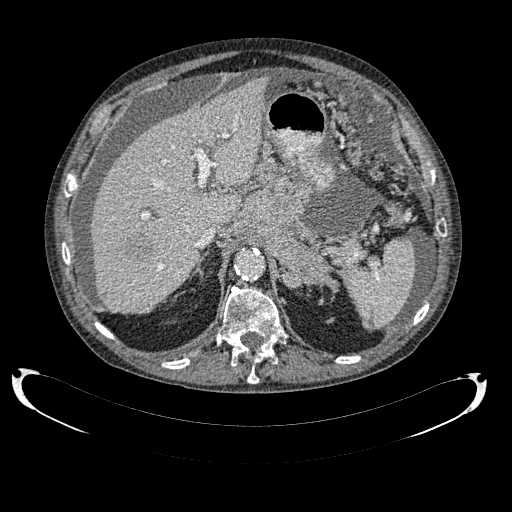
CT; Liver
The focal liver lesion is at region(124, 234, 152, 261). The liver is located at region(91, 77, 268, 313).